512x512; Slice 7 of 466; CT image
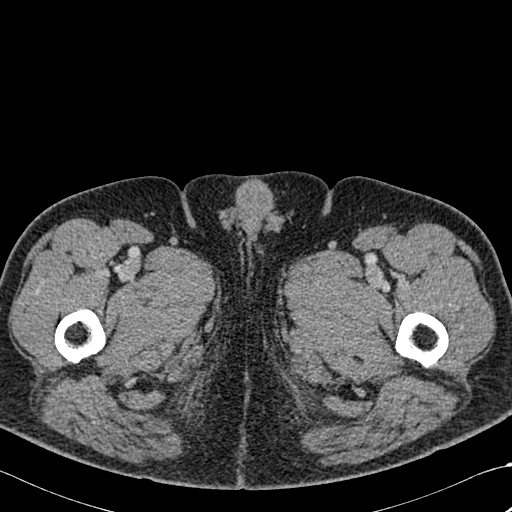

2 bone regions are located at <box>55,309,105,362</box>, <box>395,312,448,366</box>.